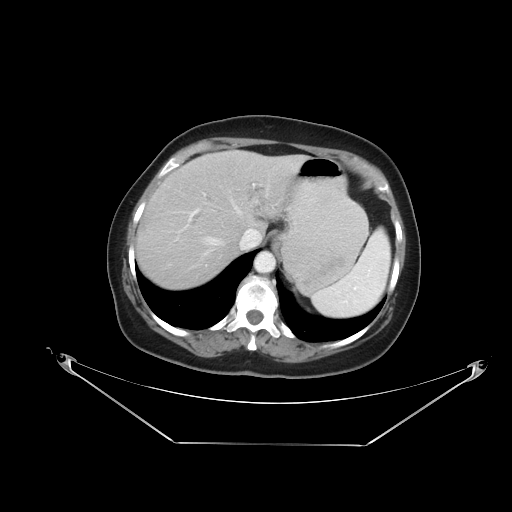

CT image
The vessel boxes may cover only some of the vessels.
{"hepatic_vessel": ["x1=231, y1=200, x2=240, y2=213", "x1=241, y1=225, x2=260, y2=249", "x1=182, y1=225, x2=188, y2=229", "x1=201, y1=250, x2=211, y2=256", "x1=252, y1=183, x2=254, y2=187", "x1=204, y1=237, x2=223, y2=244", "x1=265, y1=193, x2=267, y2=196", "x1=183, y1=210, x2=198, y2=220", "x1=205, y1=202, x2=209, y2=203", "x1=253, y1=200, x2=257, y2=203"]}